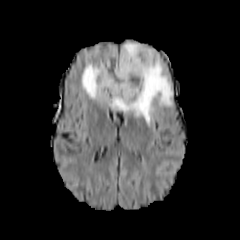
FLAIR magnetic resonance.
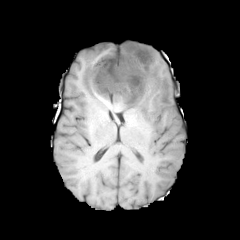
T1-weighted MR.
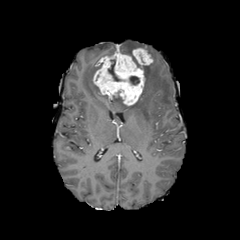
Post-contrast T1-weighted magnetic resonance.
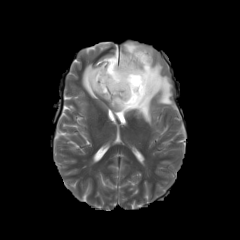
Same slice, T2-weighted MR.
Brain.
Non-enhancing tumor core: bounding box (110, 92, 123, 104), (129, 76, 140, 85), (108, 60, 122, 81).
Enhancing tumor: bounding box (133, 48, 152, 67), (93, 52, 144, 105).
Edema: bounding box (81, 61, 173, 124), (122, 42, 154, 58).